FLAIR MR.
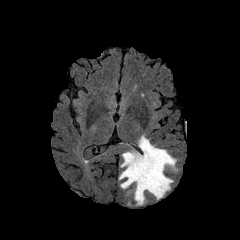
T1-weighted MRI.
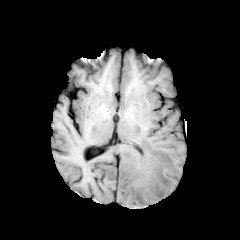
Post-contrast T1-weighted MR.
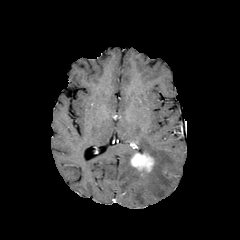
T2-weighted magnetic resonance.
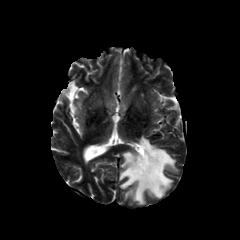
240x240 px.
The enhancing tumor is bounded by [129,150,155,178]. The edema is at [119,135,178,205].